FLAIR MRI.
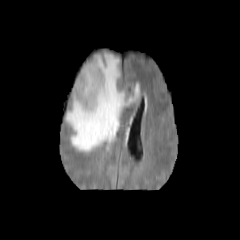
T1-weighted MR image.
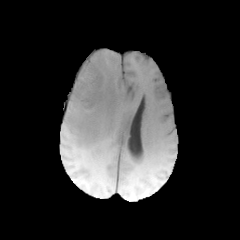
Post-contrast T1-weighted magnetic resonance.
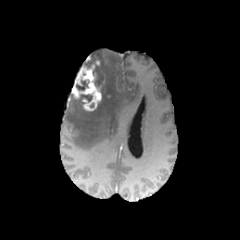
T2-weighted MR.
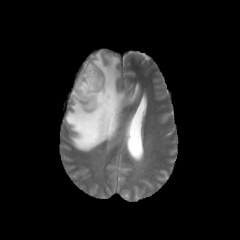
Head.
Segmented structures:
• non-enhancing tumor core: l=75, t=94, r=92, b=107; l=76, t=80, r=87, b=90; l=82, t=58, r=108, b=105
• enhancing tumor: l=71, t=65, r=102, b=111
• edema: l=65, t=51, r=139, b=152